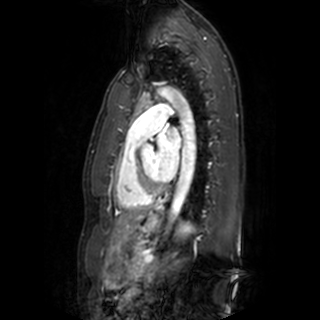
MR. Cardiac. The left atrium is at (left=156, top=128, right=180, bottom=180).